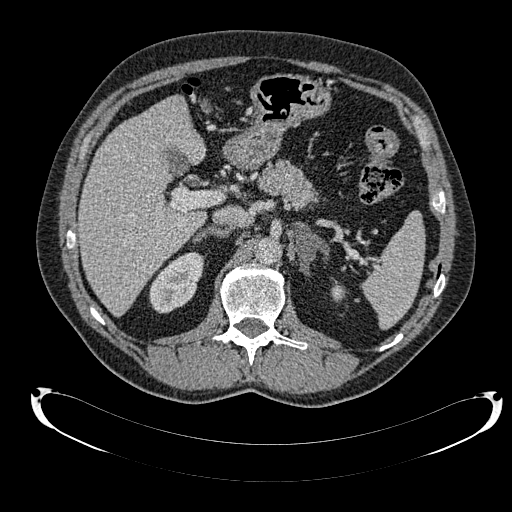
Computed tomography
liver:
  - <bbox>78, 95, 205, 314</bbox>
kidney:
  - <bbox>333, 286, 342, 298</bbox>
  - <bbox>150, 253, 202, 312</bbox>